Liver; CT slice; Slice 27 of 47
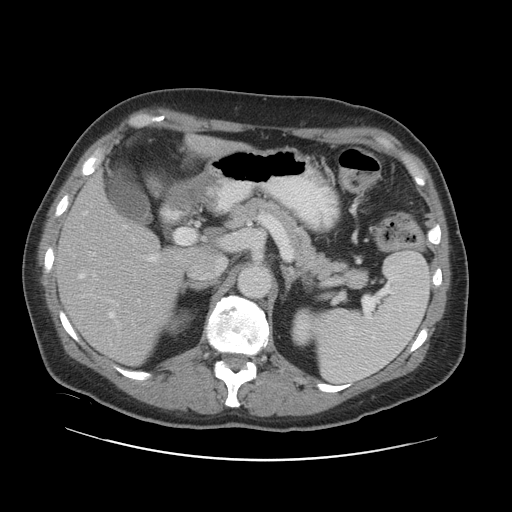 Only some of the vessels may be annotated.
Hepatic vessel — [x1=116, y1=303, x2=118, y2=305], [x1=137, y1=299, x2=139, y2=301], [x1=124, y1=225, x2=127, y2=227], [x1=148, y1=254, x2=158, y2=261].